Brain
FLAIR MR.
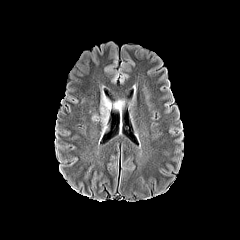
T1-weighted MR.
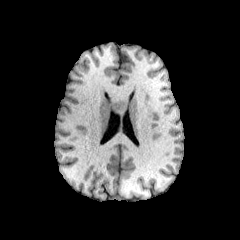
Post-contrast T1-weighted MR image.
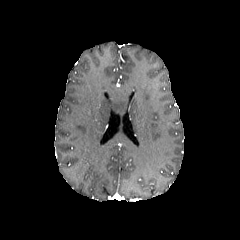
T2-weighted MR image.
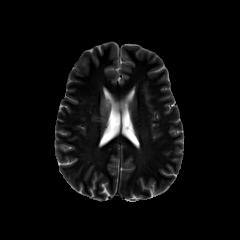
The edema is bounded by left=92, top=89, right=124, bottom=128.